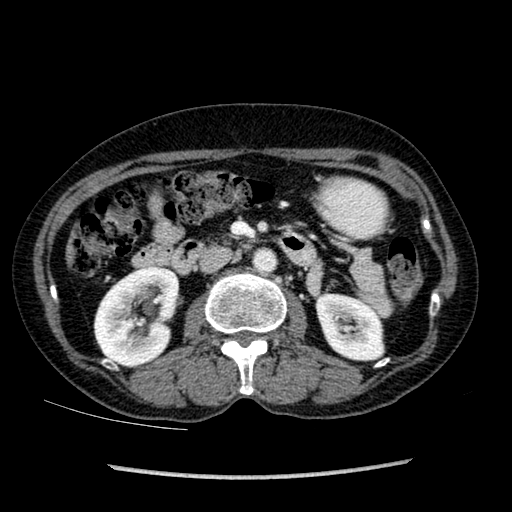
CT slice

{"kidney": ["x1=95, y1=267, x2=177, y2=365", "x1=317, y1=294, x2=382, y2=359"]}